CT image. Abdomen. Slice 74/158. 512x512.
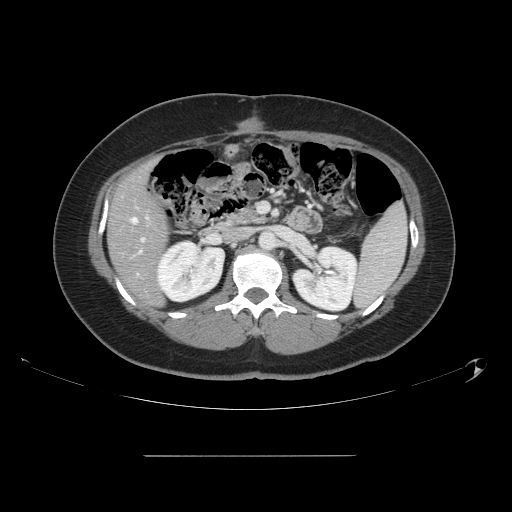 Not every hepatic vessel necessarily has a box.
3 hepatic vessel regions appear at (131,218,136,222), (141,239,143,241), (139,251,141,252).